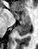 Medial temporal lobe, MRI

<segmentation>
  <anterior_hippocampus>l=15, t=15, r=18, b=19; l=21, t=14, r=30, b=21</anterior_hippocampus>
  <posterior_hippocampus>l=15, t=21, r=30, b=36</posterior_hippocampus>
</segmentation>